Abdomen | Computed tomography | Slice 462/537 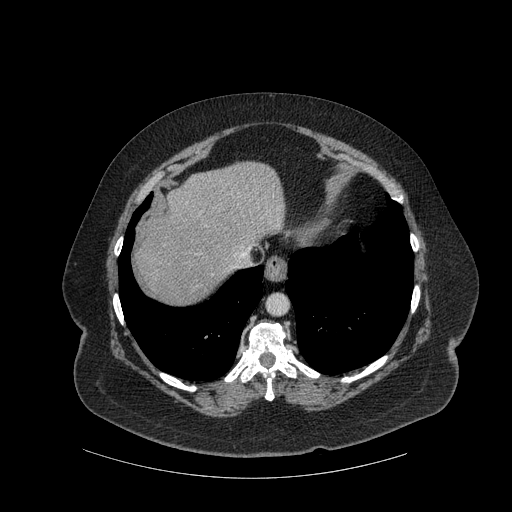 Bone = x1=410 y1=234 x2=418 y2=250, x1=225 y1=323 x2=319 y2=400, x1=114 y1=238 x2=122 y2=255, x1=341 y1=356 x2=387 y2=382, x1=411 y1=286 x2=419 y2=312, x1=160 y1=373 x2=195 y2=391, x1=113 y1=294 x2=123 y2=324.
Lung = x1=285 y1=195 x2=413 y2=374, x1=118 y1=194 x2=263 y2=380.
Liver = x1=135 y1=162 x2=285 y2=306.